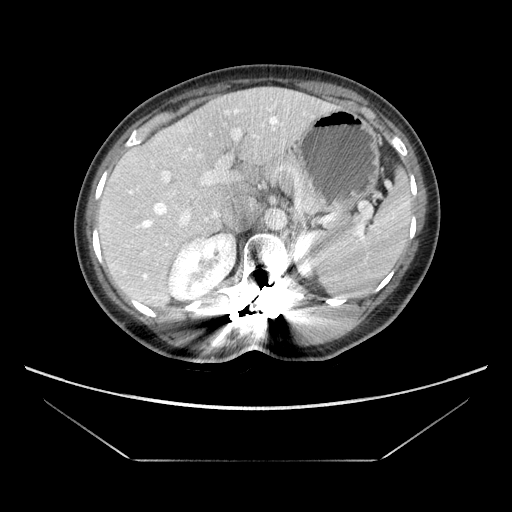

Liver | CT image | 512x512 px

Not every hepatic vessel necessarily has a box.
Annotated regions:
• hepatic vessel: 156 204 164 212, 200 160 226 185, 162 172 169 181, 165 243 167 244, 233 129 240 138, 178 209 190 225, 214 212 217 215
• liver tumor: 175 120 190 133